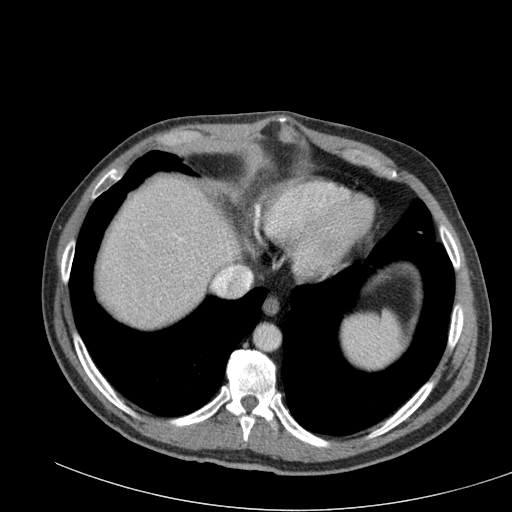

Abdomen; Computed tomography
Liver — region(98, 177, 240, 327).